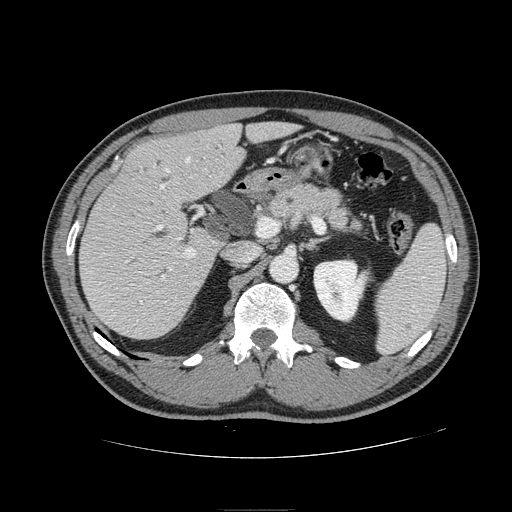
CT
<segmentation>
  <pancreas>[x1=268, y1=184, x2=361, y2=230]</pancreas>
</segmentation>